Slice 69/155
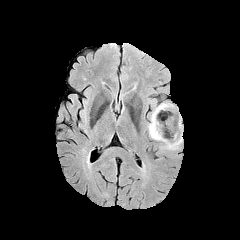
FLAIR MRI.
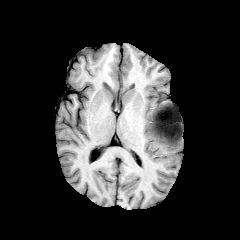
T1-weighted magnetic resonance.
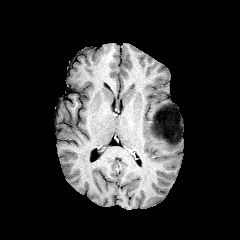
Post-contrast T1-weighted magnetic resonance of the same slice.
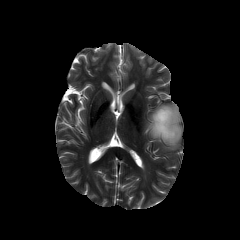
Same slice, T2-weighted MR image.
Findings:
* edema: x1=147 y1=103 x2=182 y2=149
* non-enhancing tumor core: x1=153 y1=122 x2=160 y2=135, x1=162 y1=113 x2=174 y2=138